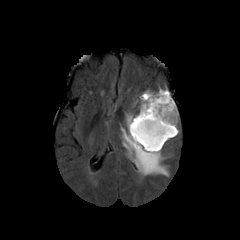
FLAIR MR image.
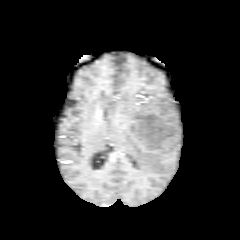
T1-weighted MRI of the same slice.
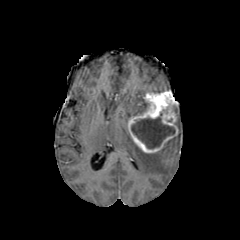
Post-contrast T1-weighted magnetic resonance.
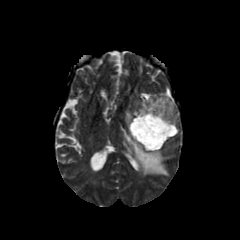
Same slice, T2-weighted MR.
Image size 240x240, Head
The enhancing tumor is at 127, 89, 178, 153. The non-enhancing tumor core is bounded by 131, 117, 175, 148. 2 edema regions are located at 121, 127, 168, 176; 137, 94, 146, 113.